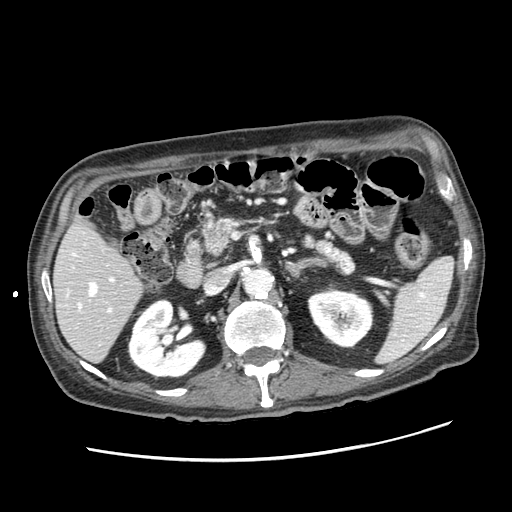 CT slice

Pancreas: bounding box region(304, 237, 353, 272); region(204, 220, 237, 256).
Pancreatic tumor: bounding box region(211, 225, 230, 243).